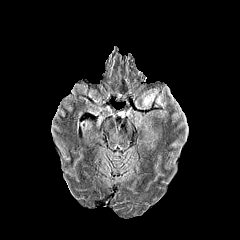
FLAIR MRI.
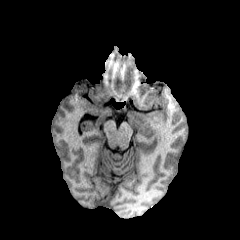
T1-weighted MR of the same slice.
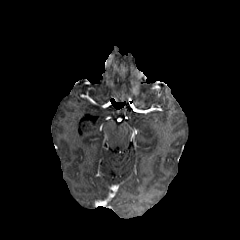
Post-contrast T1-weighted MR image of the same slice.
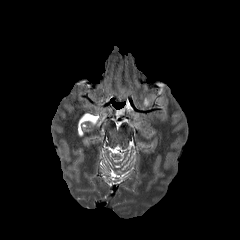
T2-weighted magnetic resonance.
Findings:
- edema: 143 91 165 108